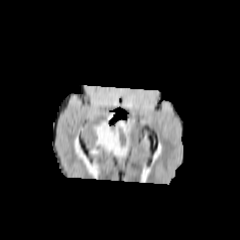
FLAIR MRI.
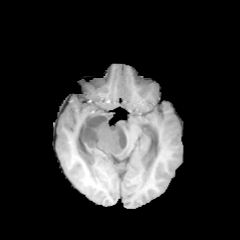
T1-weighted MR.
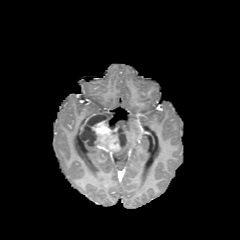
Post-contrast T1-weighted magnetic resonance.
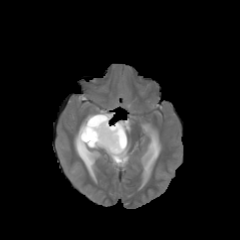
T2-weighted MRI of the same slice.
240x240 px
Annotated regions:
• non-enhancing tumor core: [108,120,129,154], [79,112,113,153]
• edema: [109,149,128,158]
• enhancing tumor: [90,120,121,152]